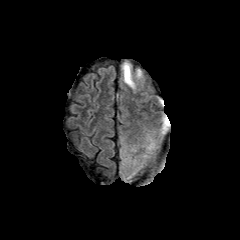
FLAIR MR.
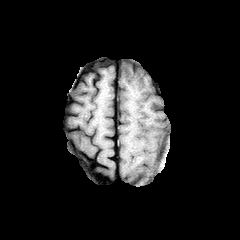
T1-weighted MR.
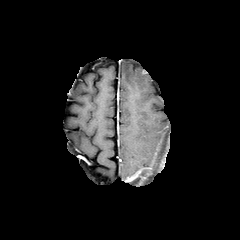
Same slice, post-contrast T1-weighted MRI.
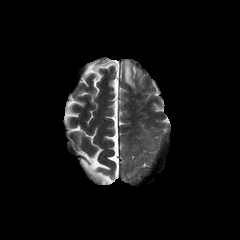
T2-weighted MR of the same slice.
Edema = bbox(121, 60, 142, 88).